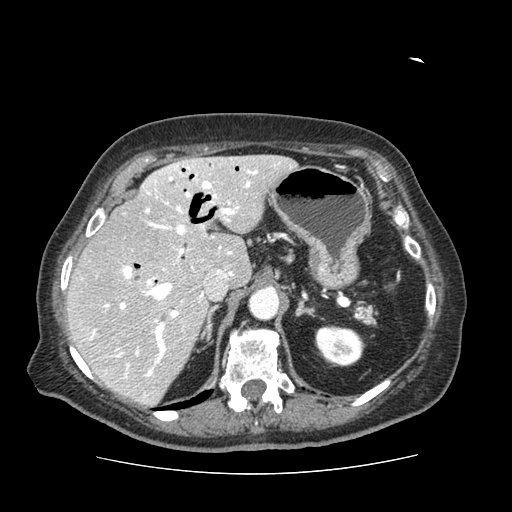 CT image
{
  "pancreas": [
    "(left=356, top=305, right=374, bottom=324)"
  ]
}